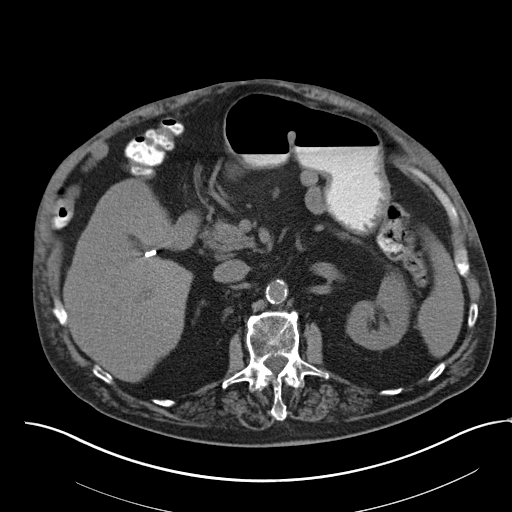
CT
Spleen: 420:230:462:354.